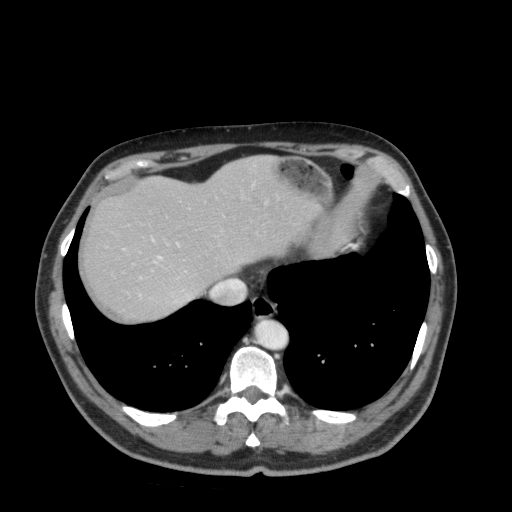 CT image | 512x512

* liver: <box>84,157,321,320</box>